FLAIR MRI.
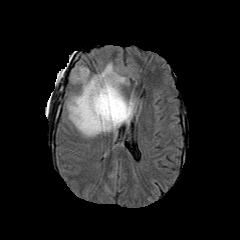
T1-weighted MR image.
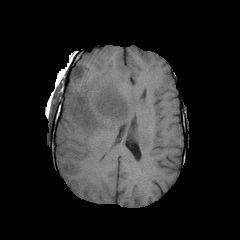
Post-contrast T1-weighted MR image.
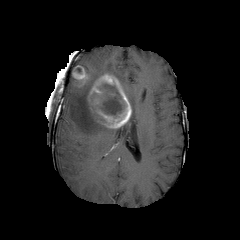
T2-weighted magnetic resonance.
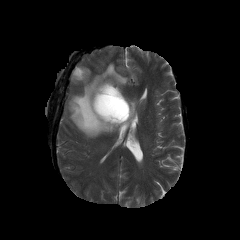
Head
{
  "non-enhancing_tumor_core": [
    "100 82 120 96",
    "98 94 124 116"
  ],
  "edema": [
    "67 62 129 137",
    "126 92 136 126"
  ],
  "enhancing_tumor": [
    "72 65 87 86",
    "87 74 131 127"
  ]
}